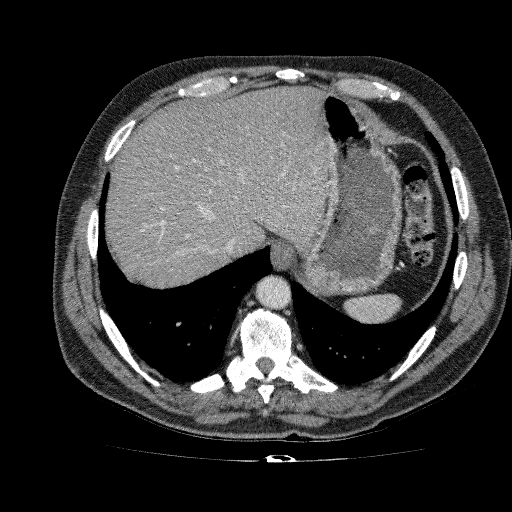

CT slice. Segmented structures:
• liver: left=106, top=86, right=328, bottom=289